CT, 512x512 px, Slice index 424

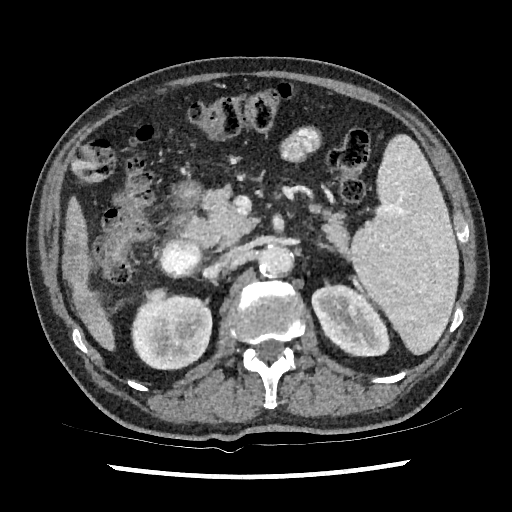

3 liver regions appear at box(65, 199, 89, 270); box(84, 314, 113, 348); box(65, 271, 100, 300). 2 kidney regions are located at box(133, 290, 211, 369); box(312, 285, 388, 355). 2 liver lesion regions are located at box(74, 293, 104, 328); box(63, 233, 88, 283).